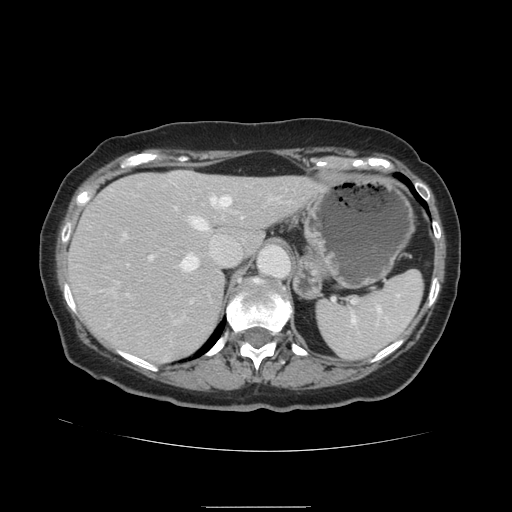 CT

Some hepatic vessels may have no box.
<segmentation>
  <hepatic_vessel>x1=123 y1=234 x2=125 y2=238, x1=148 y1=255 x2=152 y2=259, x1=180 y1=255 x2=197 y2=271, x1=210 y1=195 x2=230 y2=207, x1=188 y1=217 x2=206 y2=229</hepatic_vessel>
</segmentation>